512x512 | Slice 38/95 | Computed tomography
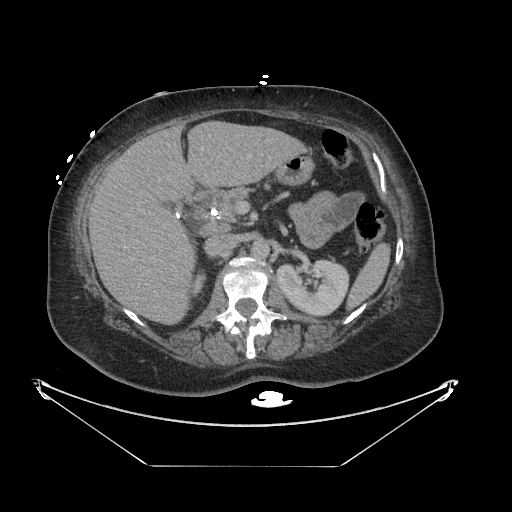

Pancreas — left=217, top=188, right=252, bottom=221.